FLAIR MR image.
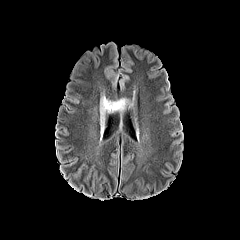
T1-weighted MRI.
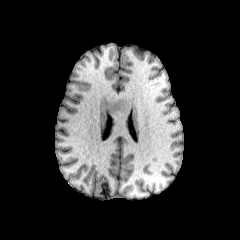
Post-contrast T1-weighted MR.
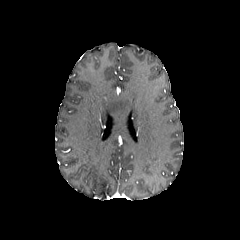
T2-weighted MRI.
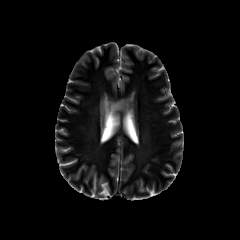
Head
Edema at x1=100, y1=94, x2=134, y2=140.